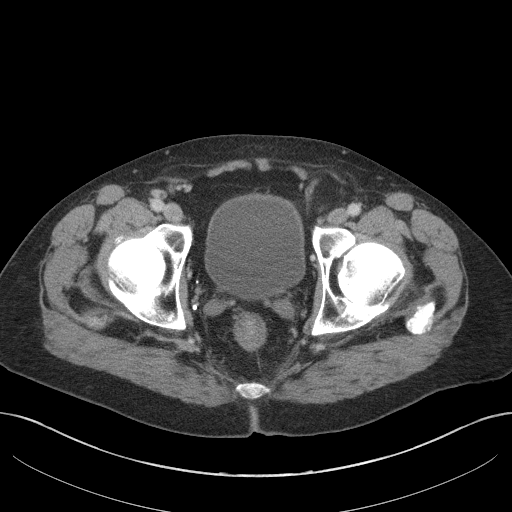
512x512. Pelvis. CT.
The urinary bladder lies within 205, 201, 303, 299.